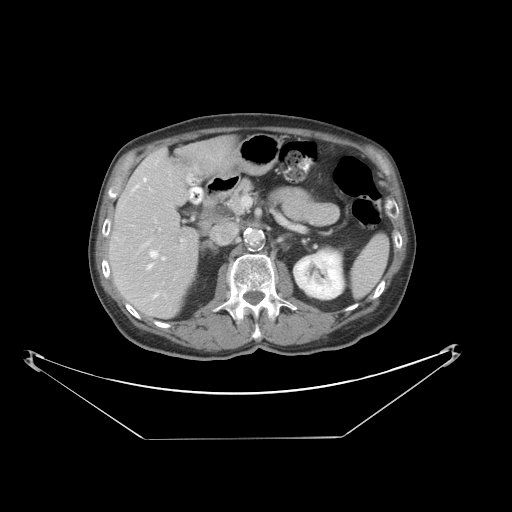 Computed tomography | Image size 512x512 | Abdomen
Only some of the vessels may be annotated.
hepatic_vessel:
  - 154, 160, 157, 164
  - 216, 234, 224, 243
  - 151, 292, 158, 298
  - 149, 188, 150, 189
  - 141, 239, 151, 247
  - 162, 257, 164, 259
  - 143, 177, 146, 182
  - 238, 208, 241, 211
  - 181, 239, 184, 243
  - 132, 184, 139, 192
  - 150, 251, 157, 257
  - 147, 263, 152, 269
  - 164, 294, 165, 296